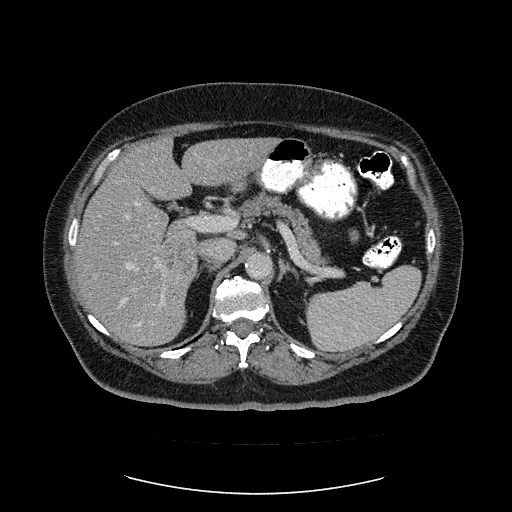
CT image | Abdomen
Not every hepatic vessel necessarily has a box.
Findings:
• hepatic vessel: rect(192, 232, 193, 233); rect(135, 202, 139, 204); rect(121, 299, 126, 304); rect(125, 214, 129, 218); rect(95, 276, 96, 277); rect(126, 263, 138, 270); rect(160, 289, 164, 306); rect(133, 289, 136, 295); rect(154, 256, 161, 267); rect(127, 177, 128, 178); rect(137, 322, 141, 325); rect(265, 159, 270, 164)
• liver tumor: rect(157, 231, 196, 273)